FLAIR MRI.
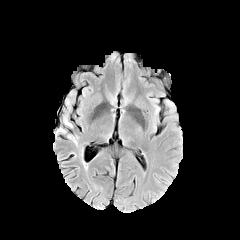
T1-weighted MRI.
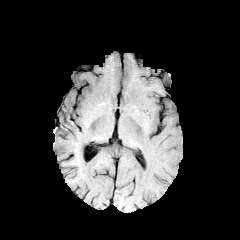
Post-contrast T1-weighted MR.
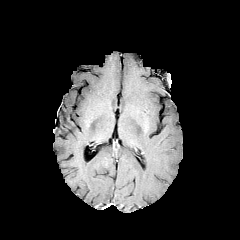
T2-weighted MR.
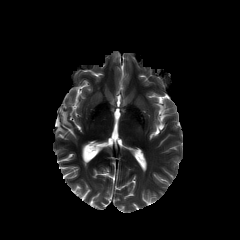
Head | 240x240 px
2 edema regions are located at x1=56 y1=127 x2=66 y2=135, x1=63 y1=114 x2=72 y2=127.